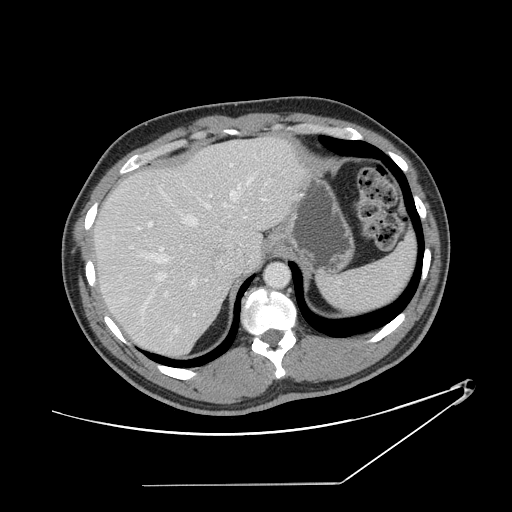
Abdomen, CT
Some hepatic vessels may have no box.
Annotated regions:
- hepatic vessel (principal 15 of 24): 192:279:195:284, 142:288:155:314, 230:184:241:201, 164:293:166:295, 183:216:197:225, 145:248:168:263, 156:272:166:280, 175:326:178:332, 254:154:255:157, 230:164:233:166, 224:204:226:206, 246:178:252:184, 263:199:269:201, 149:222:152:225, 204:204:210:208